CT scan slice

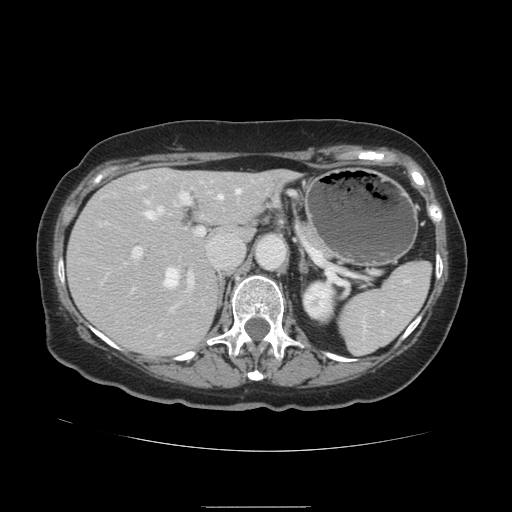

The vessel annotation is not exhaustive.
Hepatic vessel — <bbox>187, 272, 192, 285</bbox>, <bbox>163, 268, 176, 288</bbox>, <bbox>141, 207, 161, 218</bbox>, <bbox>194, 228, 203, 235</bbox>, <bbox>235, 189, 240, 193</bbox>, <bbox>140, 186, 146, 188</bbox>, <bbox>217, 194, 221, 199</bbox>, <bbox>132, 247, 141, 257</bbox>, <bbox>144, 200, 147, 202</bbox>, <bbox>178, 192, 189, 203</bbox>.